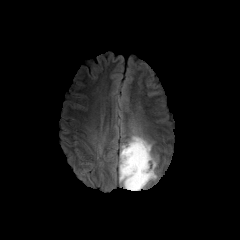
FLAIR MRI.
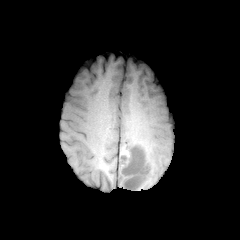
T1-weighted MR.
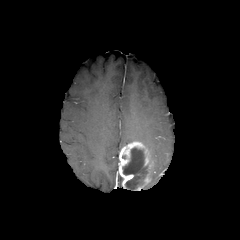
Same slice, post-contrast T1-weighted magnetic resonance.
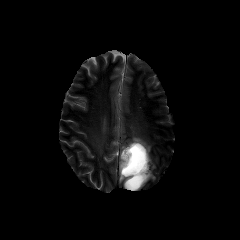
Same slice, T2-weighted magnetic resonance.
non-enhancing_tumor_core:
  - x1=123 y1=147 x2=148 y2=190
edema:
  - x1=120 y1=129 x2=158 y2=181
enhancing_tumor:
  - x1=119 y1=142 x2=154 y2=190